Image size 33x52; MR; Slice index 20; Hippocampus

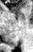
<segmentation>
  <posterior_hippocampus>left=14, top=44, right=15, bottom=46</posterior_hippocampus>
</segmentation>